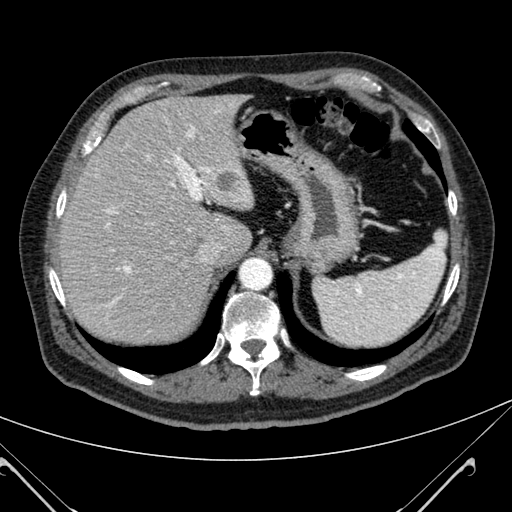
Computed tomography
<segmentation>
  <liver>60:90:252:344</liver>
  <focal_liver_lesion>215:172:239:191</focal_liver_lesion>
</segmentation>